MR image.
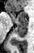 - posterior hippocampus: box(14, 23, 27, 37)
- anterior hippocampus: box(8, 10, 27, 24)